Field of view 358 mm wide, 1.50 mm slice spacing. Computed tomography. Slice 256/407. Image size 512x512. Liver.
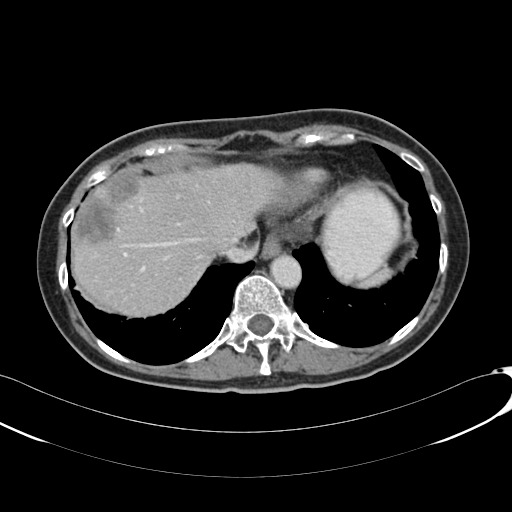
{
  "liver": [
    "93 188 110 202",
    "72 164 280 313"
  ],
  "hepatic_lesion": [
    "76 175 139 242"
  ]
}